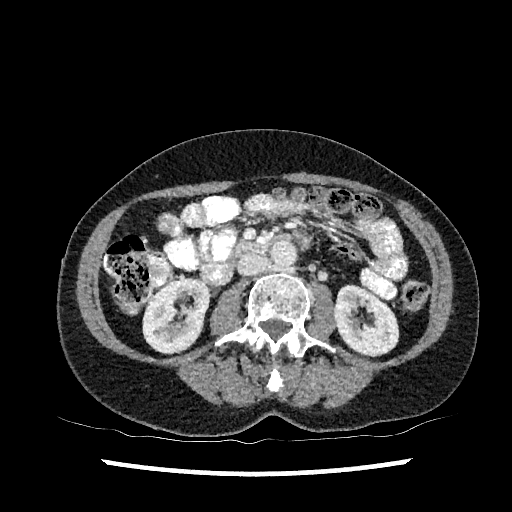

CT scan slice, 512x512 px
Kidney at 335, 286, 398, 355; 143, 279, 209, 352.